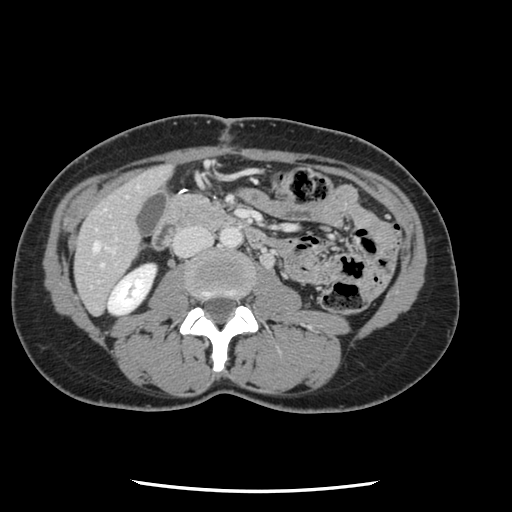 CT image. Abdomen.

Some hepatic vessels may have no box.
hepatic_vessel:
  - (left=93, top=242, right=98, bottom=250)
  - (left=107, top=247, right=112, bottom=251)
  - (left=101, top=264, right=102, bottom=265)